Lung | 512x512 | CT scan slice | Field of view 440x440 mm | Slice 169 of 282

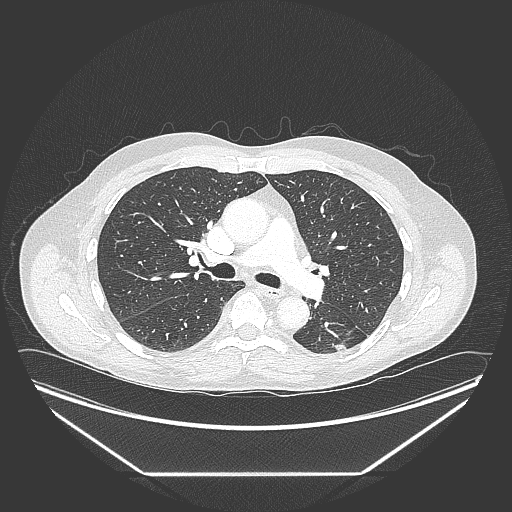
lung_tumor:
  - [329,327,356,351]